Image width 423 mm. CT image. 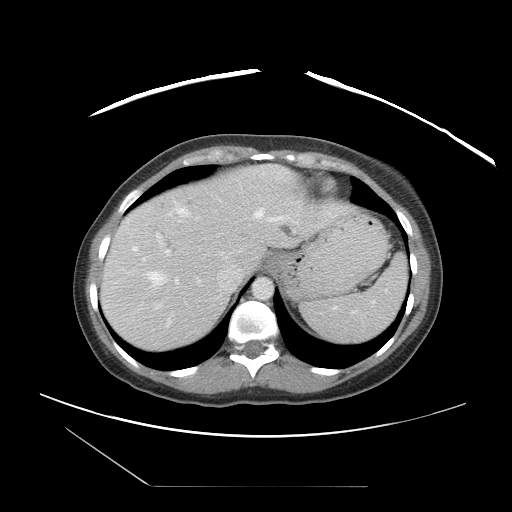 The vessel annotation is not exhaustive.
Hepatic vessel — bbox(176, 278, 178, 282); bbox(167, 319, 171, 324); bbox(271, 216, 288, 221); bbox(156, 233, 162, 244); bbox(166, 249, 169, 253); bbox(147, 272, 168, 285); bbox(177, 207, 188, 216); bbox(218, 265, 240, 291); bbox(142, 303, 143, 304); bbox(254, 208, 263, 218); bbox(133, 247, 137, 250); bbox(171, 312, 173, 314); bbox(218, 251, 231, 259); bbox(175, 202, 176, 203).